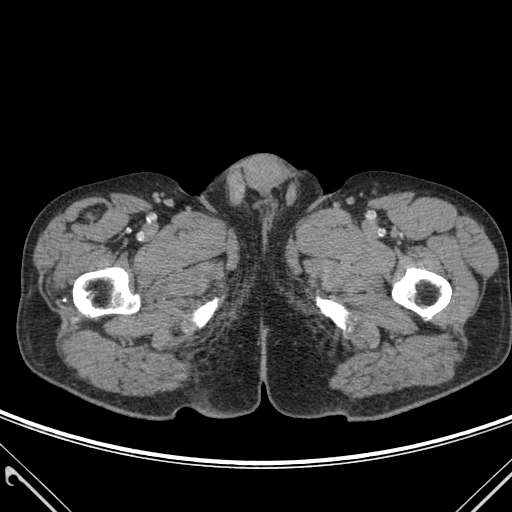
CT.

• bone: (left=317, top=297, right=352, bottom=330), (left=73, top=267, right=139, bottom=316), (left=185, top=299, right=217, bottom=329), (left=392, top=268, right=451, bottom=319)